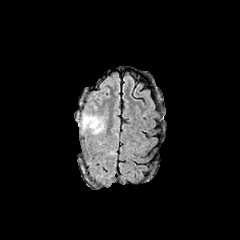
FLAIR magnetic resonance.
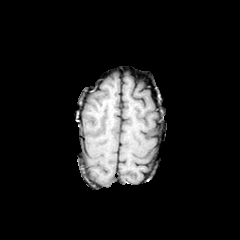
T1-weighted magnetic resonance.
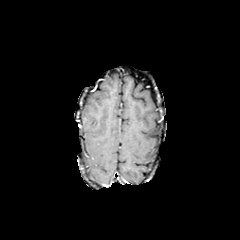
Same slice, post-contrast T1-weighted MR image.
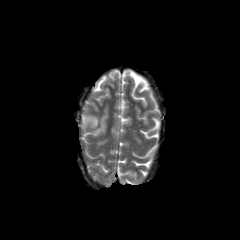
T2-weighted MRI of the same slice.
The edema is at x1=82 y1=115 x2=98 y2=127.